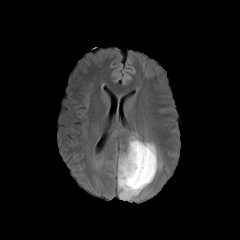
FLAIR magnetic resonance.
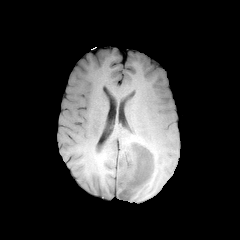
T1-weighted MR image.
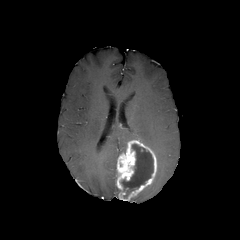
Post-contrast T1-weighted MRI.
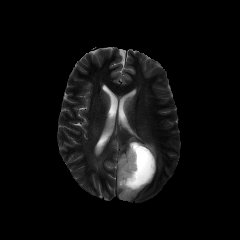
Same slice, T2-weighted magnetic resonance.
Head
enhancing tumor: bbox(117, 140, 156, 200) | edema: bbox(127, 132, 161, 169) | non-enhancing tumor core: bbox(122, 144, 153, 191)